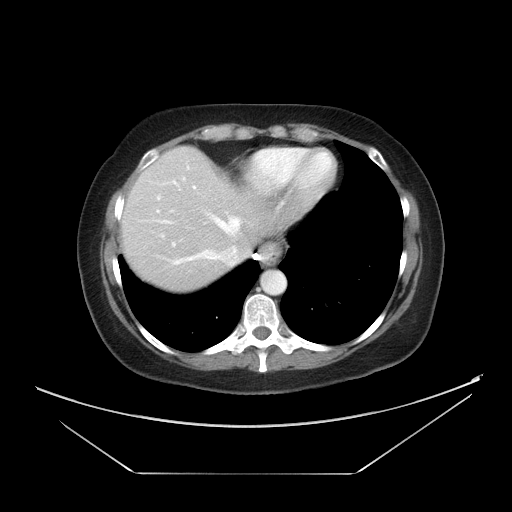

Liver | Computed tomography | 512x512

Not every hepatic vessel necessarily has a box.
hepatic_vessel:
  - bbox(168, 247, 236, 263)
  - bbox(173, 180, 176, 183)
  - bbox(172, 243, 175, 245)
  - bbox(157, 196, 160, 199)
  - bbox(187, 167, 188, 168)
  - bbox(157, 210, 159, 212)
  - bbox(161, 234, 164, 237)
  - bbox(158, 220, 170, 223)
  - bbox(193, 186, 195, 188)
  - bbox(212, 216, 238, 234)
  - bbox(183, 178, 184, 180)